CT scan slice, Abdomen, Slice index 62

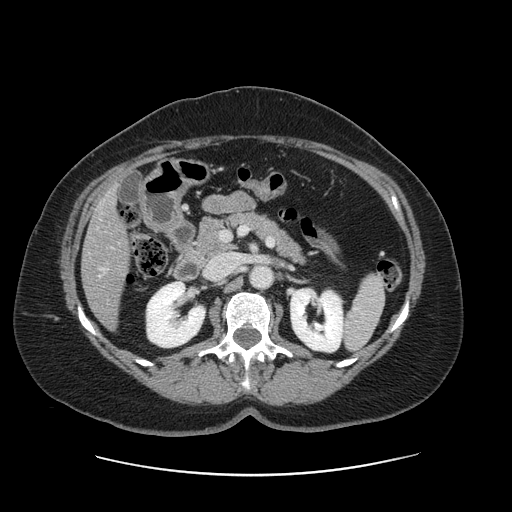
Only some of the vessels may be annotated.
Hepatic vessel — [99, 267, 106, 276].